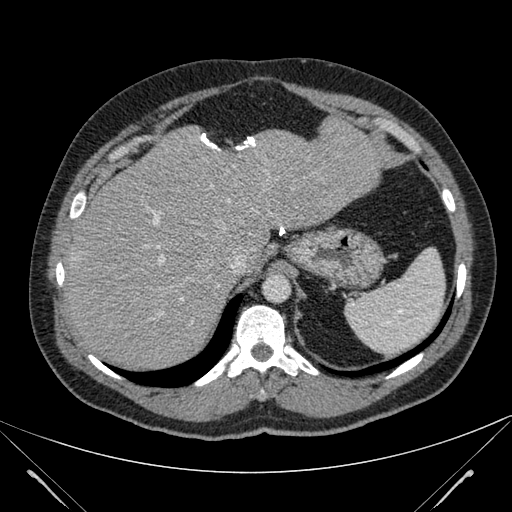

CT scan slice.

• liver: <bbox>64, 115, 383, 369</bbox>